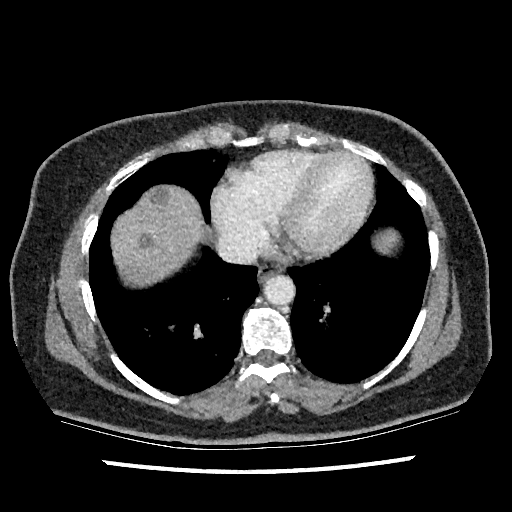

CT
<segmentation>
  <liver>bbox(113, 188, 201, 283)</liver>
  <hepatic_lesion>bbox(140, 234, 152, 248); bbox(152, 187, 169, 205)</hepatic_lesion>
</segmentation>